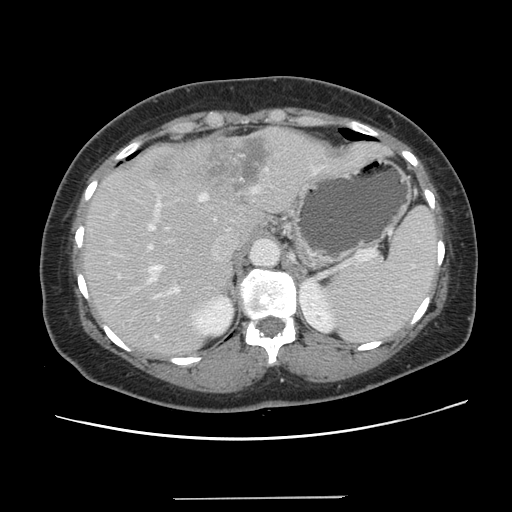 CT slice
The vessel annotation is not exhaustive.
Annotated regions:
- hepatic vessel: left=155, top=335, right=157, bottom=337; left=118, top=275, right=120, bottom=277; left=199, top=194, right=206, bottom=200; left=153, top=294, right=162, bottom=298; left=166, top=287, right=178, bottom=293; left=148, top=224, right=154, bottom=230; left=156, top=196, right=160, bottom=213; left=266, top=168, right=267, bottom=170; left=252, top=188, right=259, bottom=192; left=148, top=265, right=161, bottom=282; left=148, top=245, right=152, bottom=249
- liver tumor: left=160, top=140, right=268, bottom=192